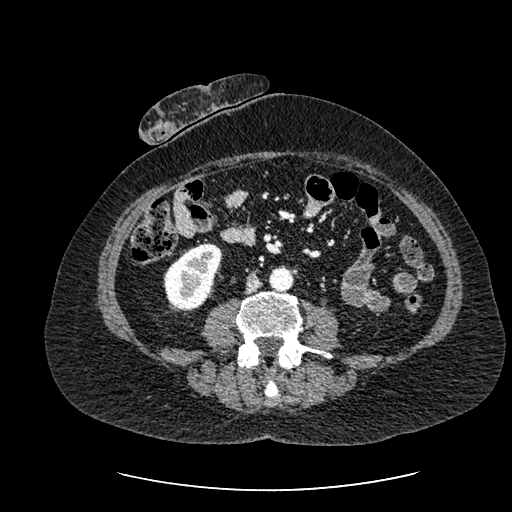
Abdomen | CT
<segmentation>
  <kidney>[165,244,220,309]</kidney>
</segmentation>